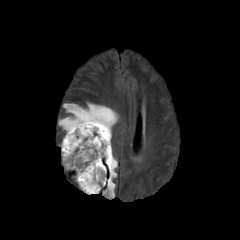
FLAIR MR image.
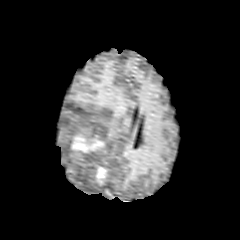
T1-weighted MR.
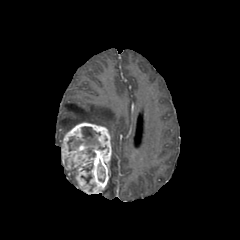
Post-contrast T1-weighted MRI.
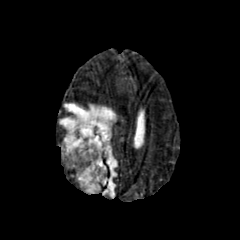
T2-weighted MRI.
Head.
enhancing tumor: [61,122,112,194] | edema: [104,155,117,198], [59,103,117,134] | non-enhancing tumor core: [83,127,95,137]